Slice 459 of 986; Image width 432 mm; CT
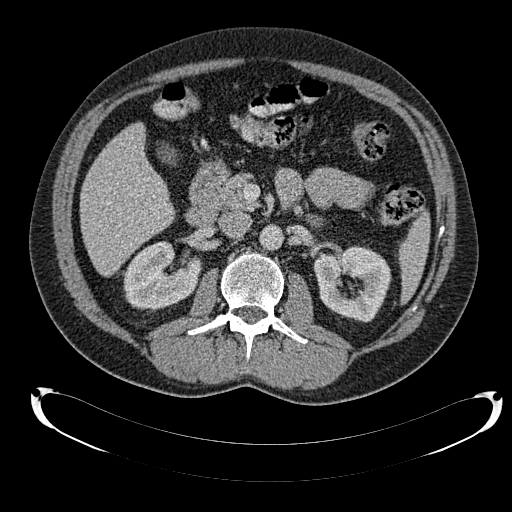
{"kidney": ["x1=124, y1=242, x2=200, y2=308", "x1=314, y1=247, x2=390, y2=321"], "liver": ["x1=80, y1=123, x2=173, y2=275"]}